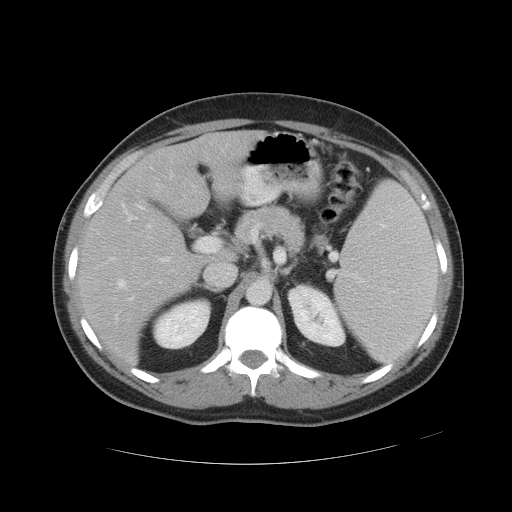

CT, Abdomen
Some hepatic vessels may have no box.
Segmented structures:
- liver tumor: 125,191,131,199
- hepatic vessel: 146,224,150,227; 122,203,136,220; 136,204,144,209; 147,236,150,238; 119,280,125,288; 159,256,170,261